CT slice; Slice 84/151; Abdomen

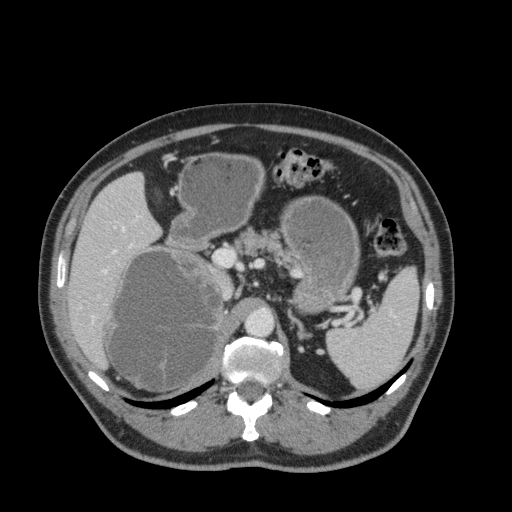

The liver appears at bbox(69, 174, 160, 367).